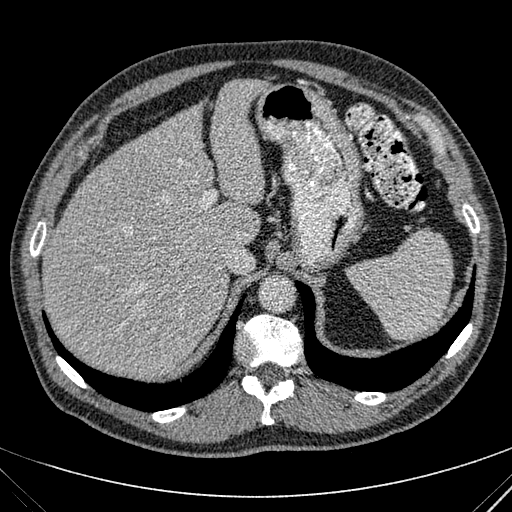
CT scan slice, Abdomen

The liver is at region(44, 79, 268, 375).